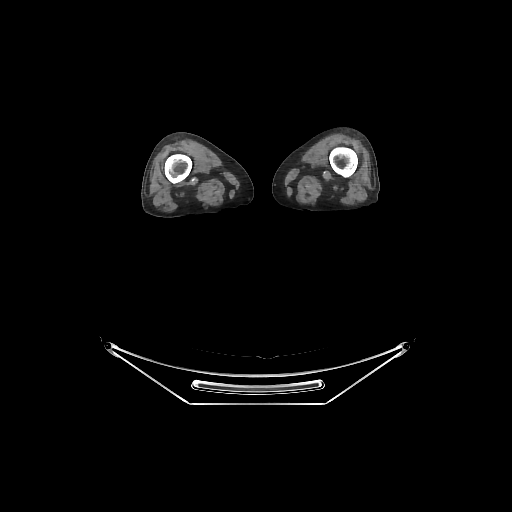 512x512 px | CT scan slice

{
  "bone": [
    "(165, 154, 191, 183)",
    "(329, 147, 357, 177)"
  ]
}